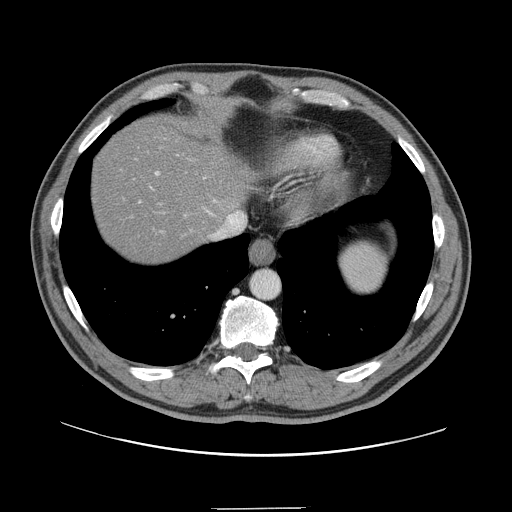 CT. Abdomen. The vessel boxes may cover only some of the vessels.
hepatic_vessel:
  - rect(156, 172, 159, 175)
  - rect(227, 216, 232, 219)
  - rect(235, 212, 238, 213)
  - rect(208, 212, 210, 214)